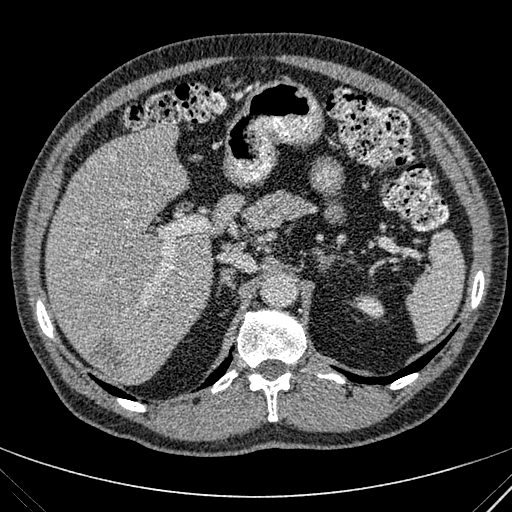 Computed tomography | 512x512
Kidney = 356 296 382 317.
Liver = 46 126 242 382.
Hepatic lesion = 82 332 127 377.